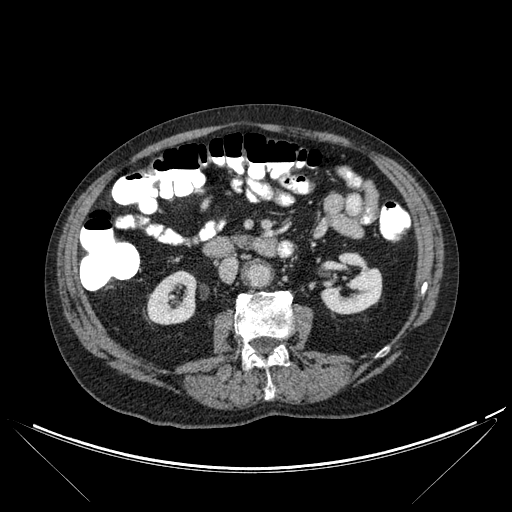 CT.

Bone: bounding box (235, 291, 293, 368), (265, 375, 274, 398).
Kidney: bounding box (147, 271, 195, 324), (321, 253, 381, 313).